Slice 72 of 87. Field of view 363x363 mm. CT scan slice.

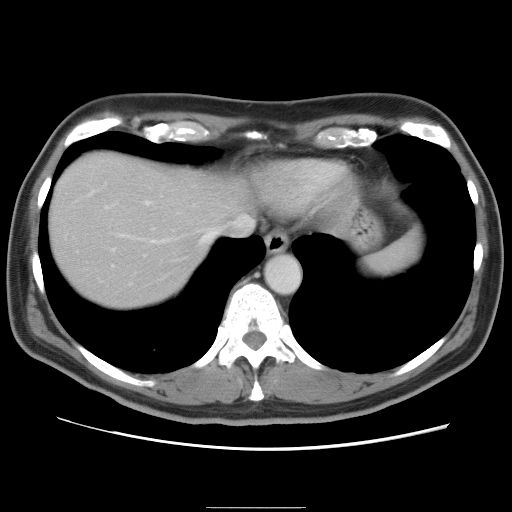 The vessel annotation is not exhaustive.
hepatic_vessel:
  - x1=198 y1=227 x2=214 y2=243
  - x1=104 y1=182 x2=105 y2=184
  - x1=110 y1=247 x2=114 y2=250
  - x1=105 y1=203 x2=114 y2=207
  - x1=130 y1=282 x2=131 y2=283
  - x1=145 y1=200 x2=150 y2=204
  - x1=89 y1=189 x2=94 y2=194